Slice 46 of 124, Liver, CT image 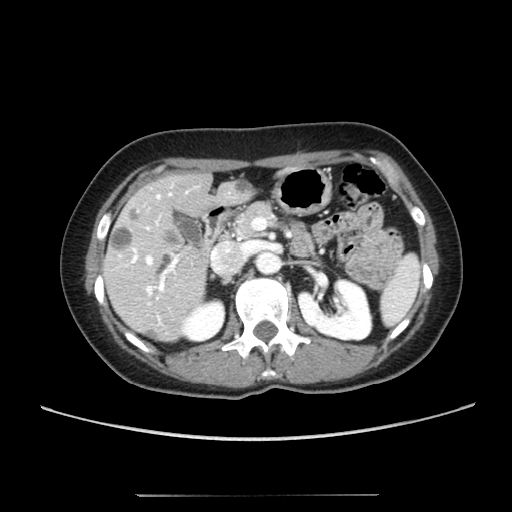 {"focal_liver_lesion": ["bbox=[142, 329, 162, 341]", "bbox=[127, 207, 139, 221]", "bbox=[162, 228, 182, 246]", "bbox=[108, 225, 132, 249]", "bbox=[233, 179, 252, 195]"], "kidney": ["bbox=[182, 303, 223, 340]", "bbox=[299, 281, 370, 339]"], "liver": ["bbox=[102, 173, 255, 343]", "bbox=[274, 167, 292, 179]"]}